Pelvis; CT scan slice; Field of view 434x434 mm 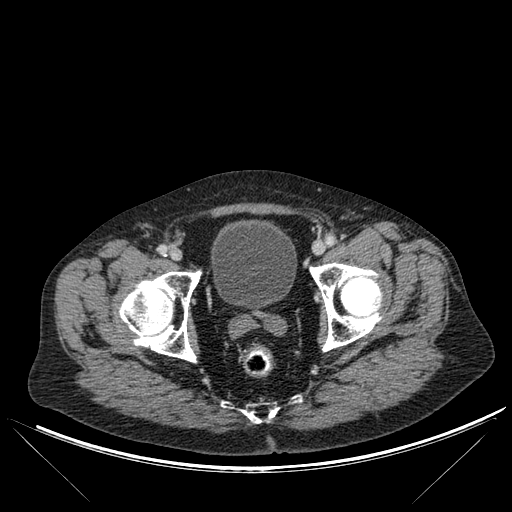 5 bone regions appear at left=241, top=404, right=260, bottom=423; left=221, top=402, right=230, bottom=407; left=310, top=263, right=382, bottom=351; left=119, top=271, right=200, bottom=362; left=267, top=403, right=278, bottom=418. The urinary bladder appears at left=211, top=219, right=296, bottom=307.